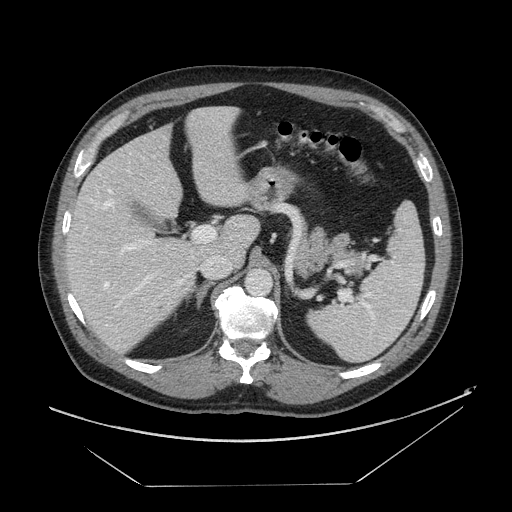
Abdomen, Image size 512x512, CT

The pancreas is located at [293, 227, 366, 277].